CT scan slice; Field of view 381 mm wide, 0.80 mm slice spacing; Slice 459 of 826; Image size 512x512

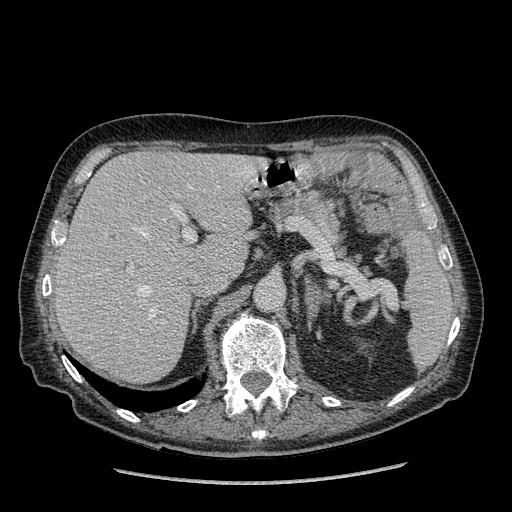

<segmentation>
  <liver>(56,152,266,383)</liver>
</segmentation>